CT scan slice; Liver
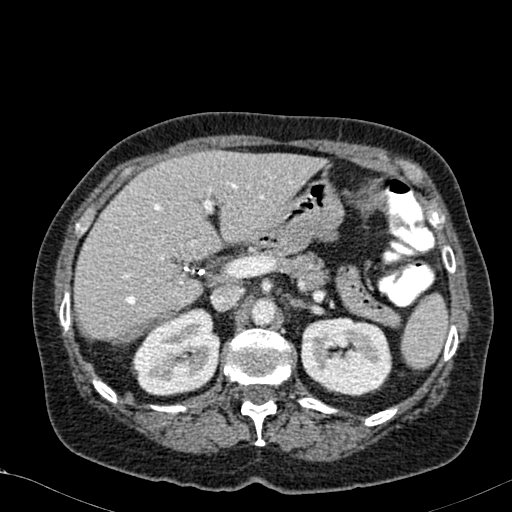

{"liver_lesion": ["x1=157, y1=311, x2=171, y2=320"], "liver": ["x1=75, y1=152, x2=326, y2=343"], "kidney": ["x1=133, y1=309, x2=219, y2=394", "x1=301, y1=318, x2=390, y2=395"]}